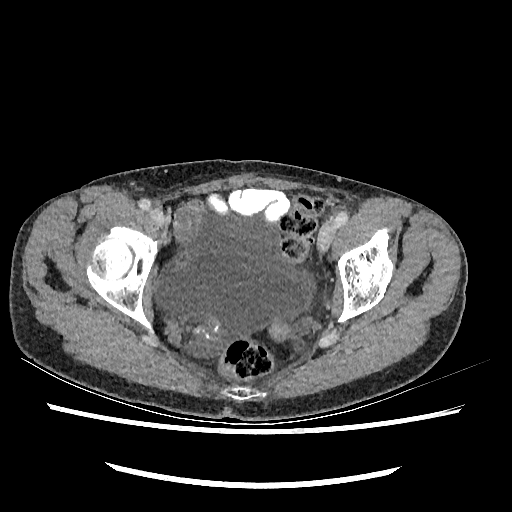 Lower abdomen, CT scan slice, 512x512
Urinary bladder = box(157, 208, 316, 341).